240x240.
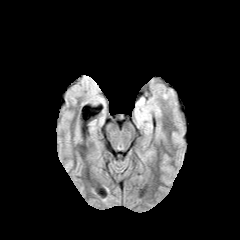
FLAIR MRI.
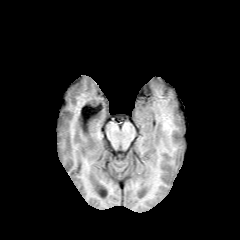
T1-weighted magnetic resonance of the same slice.
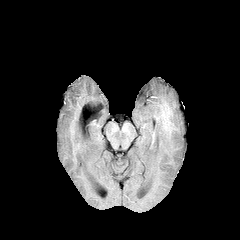
Post-contrast T1-weighted MR image.
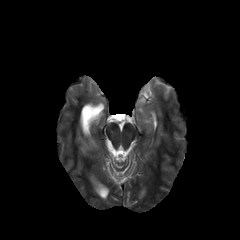
T2-weighted MR image.
The edema is bounded by <bbox>135, 97, 146, 107</bbox>.